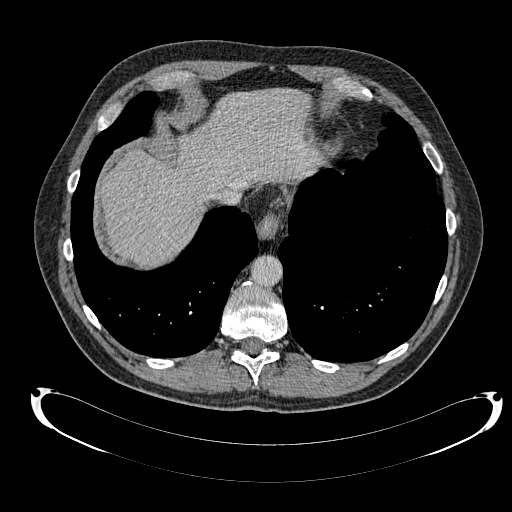

CT image, Abdomen
The liver lies within left=100, top=89, right=322, bottom=266.